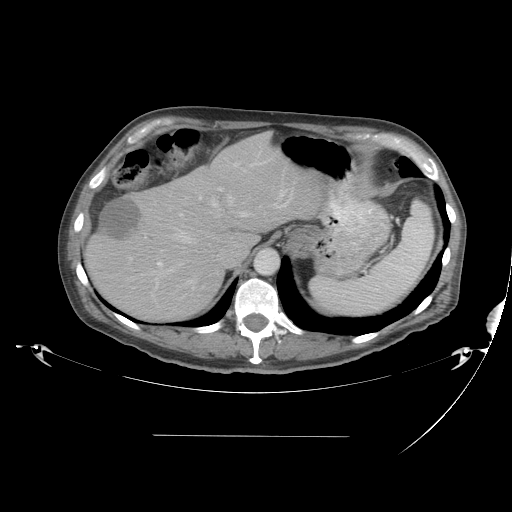 Computed tomography. Abdomen.
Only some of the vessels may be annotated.
<segmentation partial="true">
  <liver_tumor>97, 198, 140, 238</liver_tumor>
  <hepatic_vessel shown="15" total="16">178, 212, 183, 217; 199, 196, 201, 199; 228, 195, 235, 205; 209, 198, 219, 210; 169, 227, 193, 242; 217, 214, 219, 216; 178, 263, 183, 265; 233, 162, 262, 172; 186, 279, 194, 283; 280, 191, 283, 195; 217, 187, 222, 190; 160, 249, 166, 251; 238, 211, 250, 216; 282, 202, 285, 206; 155, 258, 174, 288</hepatic_vessel>
</segmentation>